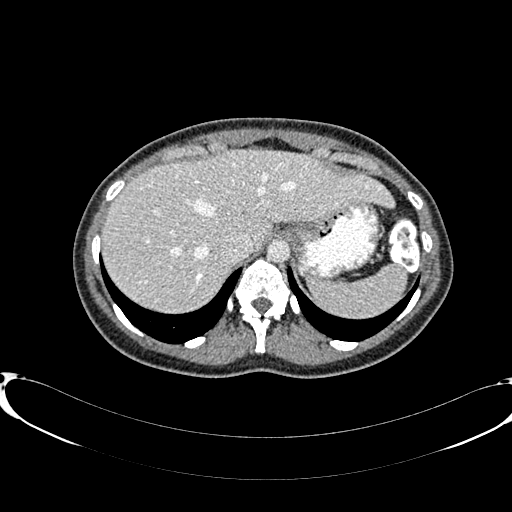

CT image
Liver — [103, 150, 393, 312].